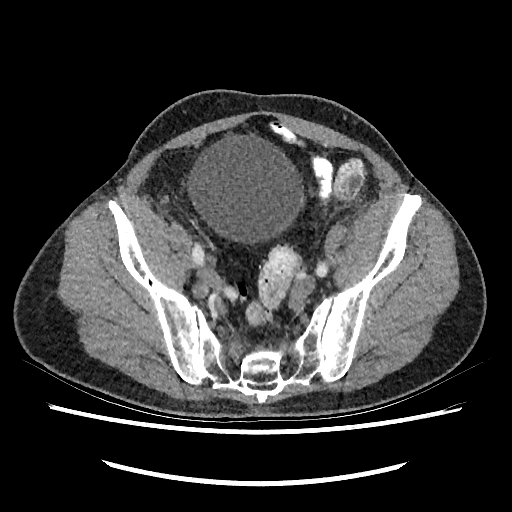 CT image | 512x512
<segmentation>
  <urinary_bladder>187,131,305,244</urinary_bladder>
</segmentation>